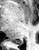

Medial temporal lobe, Magnetic resonance

posterior hippocampus: 13 40 22 44